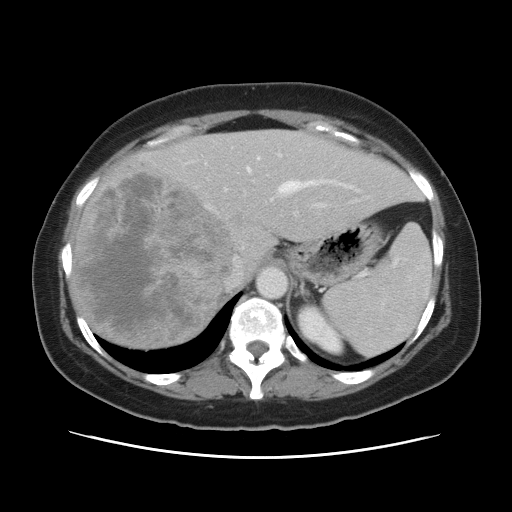

512x512, CT slice
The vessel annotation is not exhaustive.
{"hepatic_vessel": ["[224, 188, 225, 190]", "[239, 241, 245, 249]", "[247, 167, 250, 170]", "[226, 256, 245, 290]", "[271, 198, 272, 200]", "[277, 152, 281, 156]", "[279, 178, 349, 193]", "[205, 162, 206, 163]", "[257, 156, 259, 158]", "[312, 203, 323, 207]", "[353, 199, 359, 201]"], "liver_tumor": ["[73, 169, 238, 344]"]}